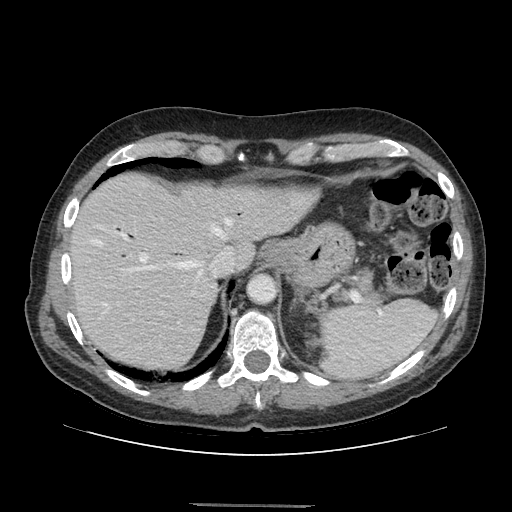 CT image | Abdomen
Pancreas — 357 270 372 290.